240x240 px | Head | Image width 240 mm
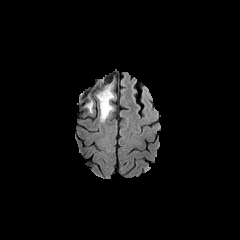
FLAIR MRI.
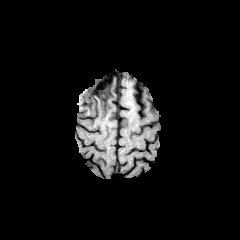
T1-weighted magnetic resonance.
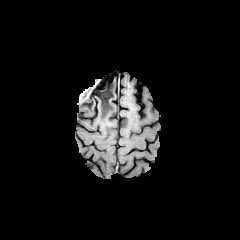
Post-contrast T1-weighted MR image.
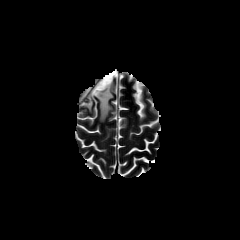
T2-weighted MR.
The edema is located at 90 80 115 122. The non-enhancing tumor core is bounded by 94 82 110 106.